FLAIR MR image.
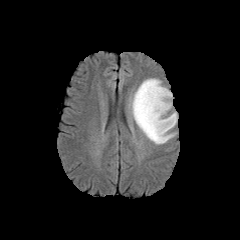
T1-weighted magnetic resonance.
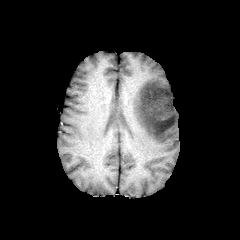
Post-contrast T1-weighted MR image.
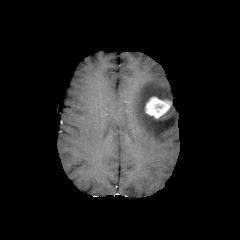
T2-weighted magnetic resonance.
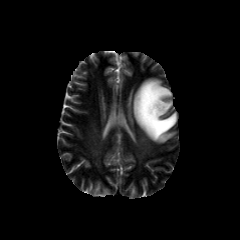
Head
enhancing tumor: bbox(145, 96, 172, 119) | edema: bbox(130, 78, 177, 144)